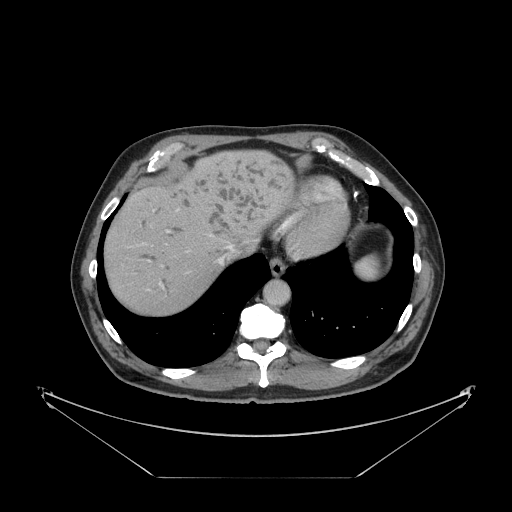

Liver. Computed tomography.

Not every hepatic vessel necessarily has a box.
Segmented structures:
• hepatic vessel: (208,234,235,265), (176,209,178,211), (245,240,248,242), (160,283,162,287)